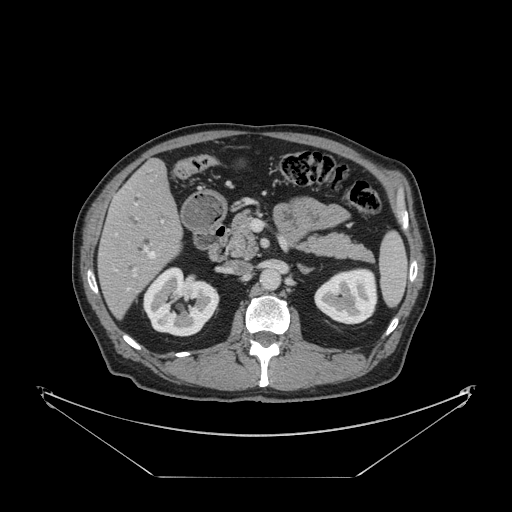
Image size 512x512 | CT
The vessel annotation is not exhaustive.
4 hepatic vessel regions are bounded by <bbox>135, 203, 136, 205</bbox>, <bbox>144, 247, 154, 257</bbox>, <bbox>133, 269, 135, 270</bbox>, <bbox>133, 274, 135, 275</bbox>.